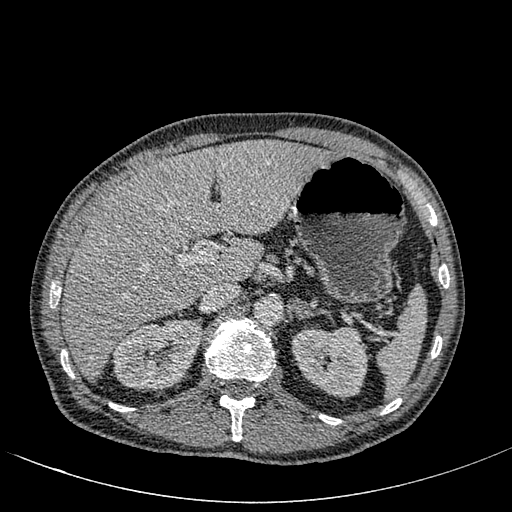

CT
liver: box=[62, 139, 333, 380] | kidney: box=[113, 320, 202, 388]; box=[292, 328, 367, 396] | focal liver lesion: box=[154, 167, 168, 179]